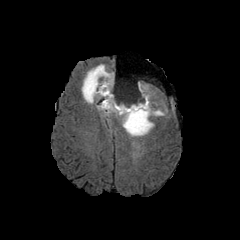
FLAIR MR image.
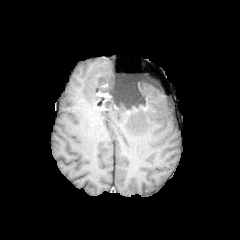
T1-weighted MR image.
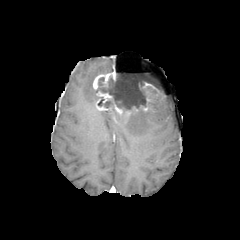
Same slice, post-contrast T1-weighted magnetic resonance.
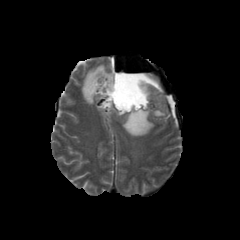
Same slice, T2-weighted MR image.
Brain
2 enhancing tumor regions are bounded by box(96, 91, 111, 102); box(92, 72, 114, 89). 2 edema regions are located at box(81, 64, 112, 106); box(117, 84, 167, 137). The non-enhancing tumor core appears at box(95, 78, 147, 123).